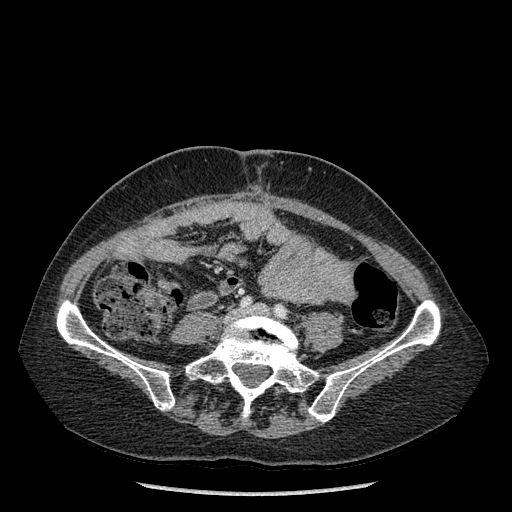
Computed tomography

3 bone regions appear at [308, 299, 440, 422], [57, 300, 174, 410], [186, 313, 318, 418].